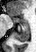
Image size 36x52; MRI slice
Posterior hippocampus at region(15, 25, 30, 41).
Anterior hippocampus at region(12, 16, 29, 24); region(8, 14, 13, 16).